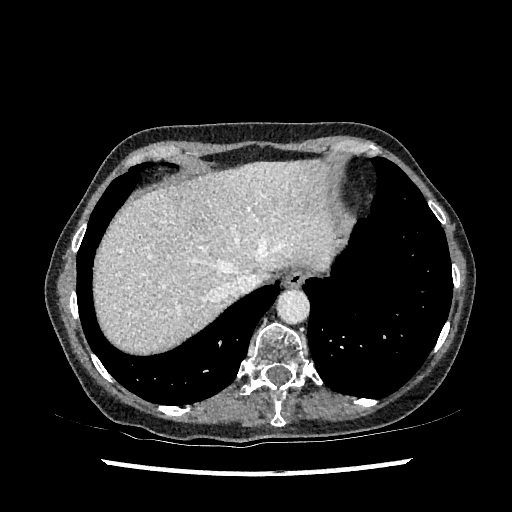

CT scan slice
Segmented structures:
* liver: l=94, t=160, r=336, b=350